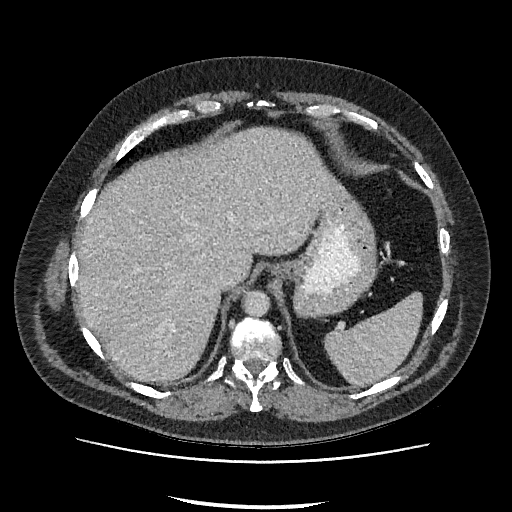 CT scan slice
Liver — 79 129 346 380.